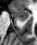 Magnetic resonance; Medial temporal lobe
• posterior hippocampus: left=20, top=20, right=25, bottom=21
• anterior hippocampus: left=11, top=7, right=29, bottom=19